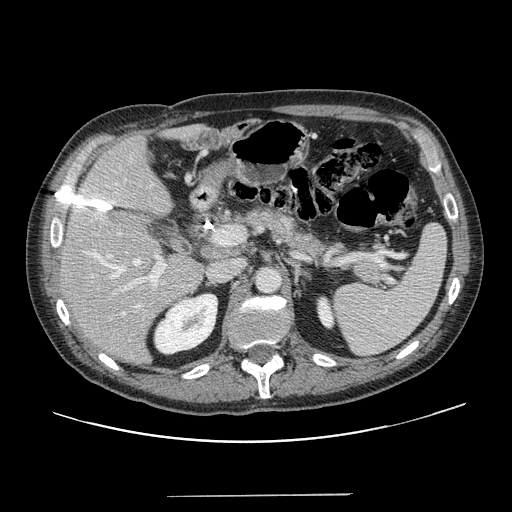

CT scan slice. Abdomen.

pancreas: [183, 204, 386, 287]